Slice index 499. Liver. CT. Field of view 344x344 mm.
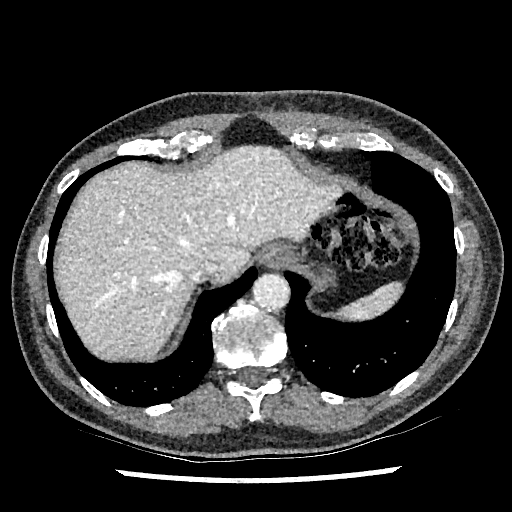

liver: [57, 145, 340, 358]